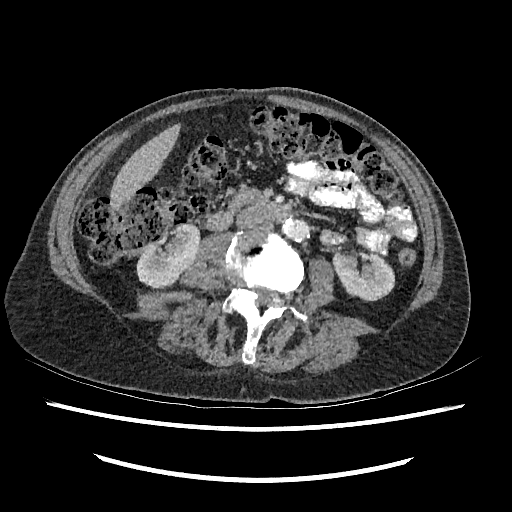 CT slice. Image size 512x512. kidney:
  - rect(137, 225, 198, 287)
  - rect(333, 254, 394, 300)
liver:
  - rect(111, 125, 177, 206)